Field of view 350x350 mm; 512x512; CT scan slice
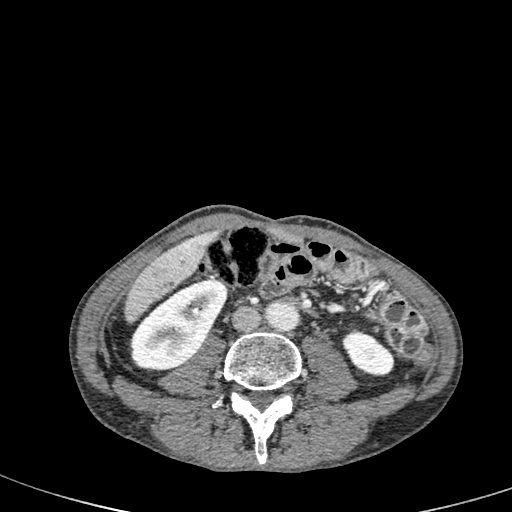

kidney: <bbox>343, 332, 393, 374</bbox>, <bbox>132, 280, 227, 369</bbox> | liver: <bbox>124, 232, 217, 323</bbox>